CT, Slice 31 of 247, Image width 500 mm

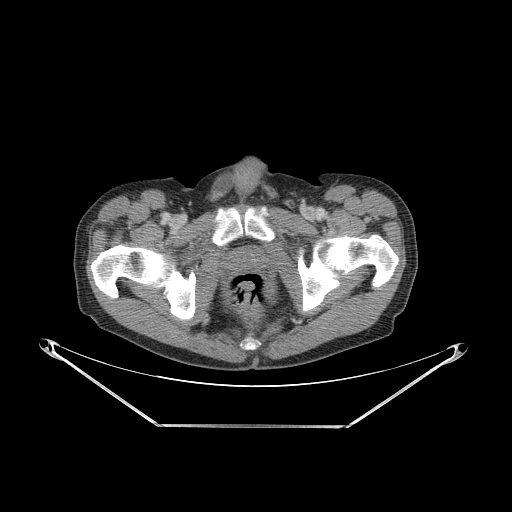

5 bone regions are bounded by (245,343,255,348), (91,245,195,319), (245,208,274,240), (212,208,242,245), (298,235,398,310).